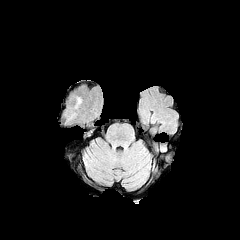
FLAIR magnetic resonance.
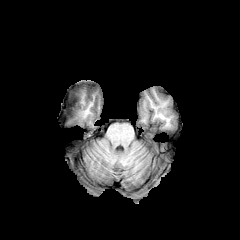
T1-weighted MRI of the same slice.
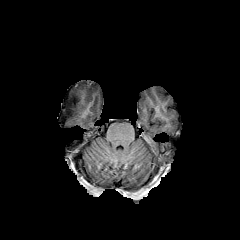
Post-contrast T1-weighted MRI of the same slice.
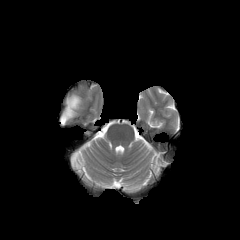
Same slice, T2-weighted magnetic resonance.
Non-enhancing tumor core = rect(65, 106, 77, 117).